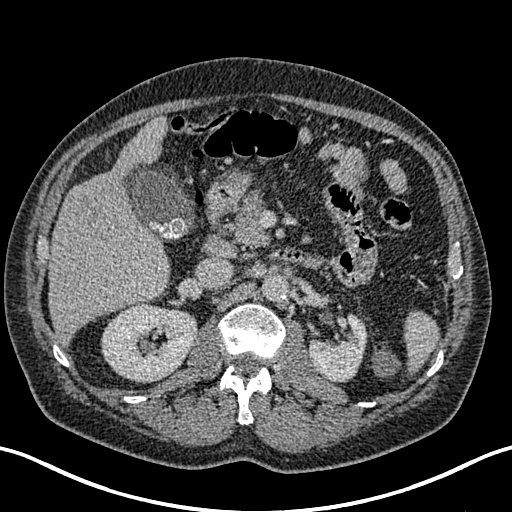

CT slice | Liver

The liver is located at [x1=49, y1=118, x2=170, y2=344]. 2 kidney regions are located at [x1=309, y1=316, x2=365, y2=381], [x1=102, y1=305, x2=196, y2=381]. 2 focal liver lesion regions are bounded by [x1=87, y1=208, x2=99, y2=220], [x1=78, y1=196, x2=90, y2=208].